Slice 26/36. CT scan slice. 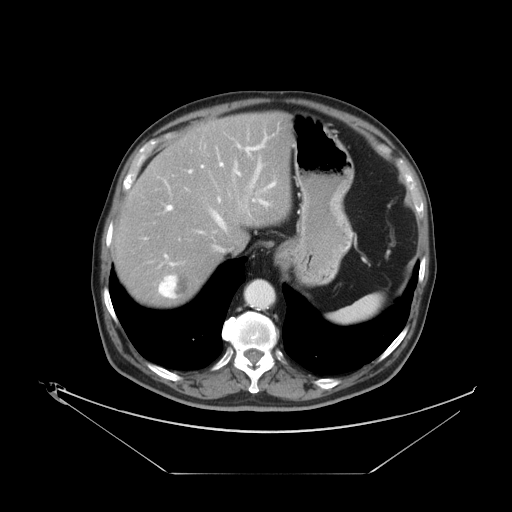 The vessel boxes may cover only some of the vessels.
Segmented structures:
* hepatic vessel (most prominent 15 of 20): (x1=246, y1=159, x2=262, y2=193), (x1=218, y1=197, x2=220, y2=201), (x1=258, y1=199, x2=269, y2=206), (x1=245, y1=132, x2=266, y2=155), (x1=253, y1=198, x2=256, y2=200), (x1=165, y1=205, x2=172, y2=210), (x1=163, y1=179, x2=168, y2=186), (x1=158, y1=274, x2=176, y2=297), (x1=209, y1=209, x2=223, y2=226), (x1=220, y1=163, x2=222, y2=166), (x1=165, y1=255, x2=167, y2=258), (x1=237, y1=143, x2=240, y2=147), (x1=232, y1=161, x2=240, y2=175), (x1=266, y1=182, x2=275, y2=187), (x1=170, y1=263, x2=176, y2=265)